512x512. Image width 500 mm. Liver. CT scan slice.

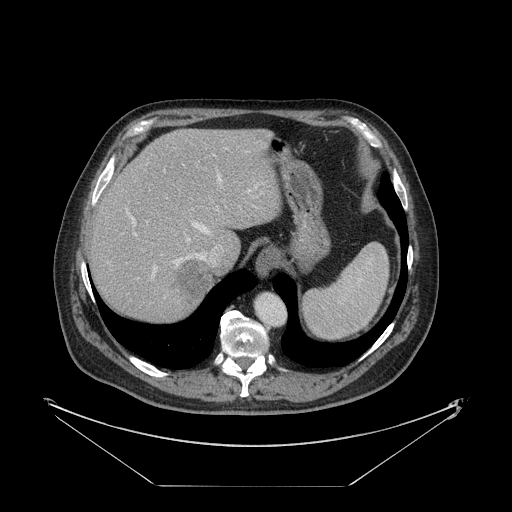 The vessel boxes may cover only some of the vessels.
Liver tumor: (left=171, top=261, right=212, bottom=304).
Hepatic vessel: (left=201, top=256, right=203, bottom=258), (left=133, top=232, right=135, bottom=234), (left=186, top=237, right=189, bottom=240), (left=217, top=173, right=220, bottom=180), (left=154, top=265, right=156, bottom=269), (left=132, top=219, right=134, bottom=224), (left=127, top=212, right=128, bottom=214), (left=247, top=190, right=249, bottom=191).